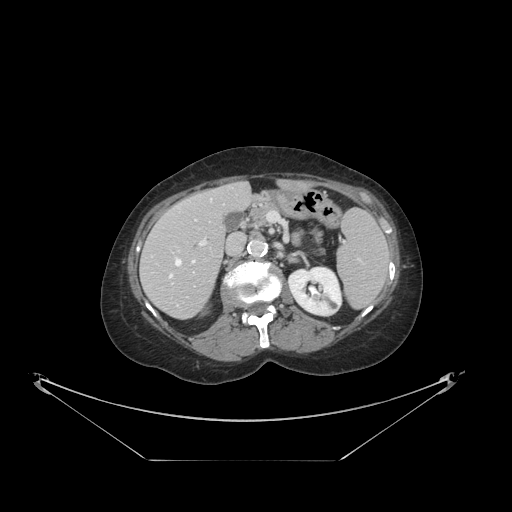
CT scan slice.

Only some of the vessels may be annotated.
Hepatic vessel = <box>200,241,204,245</box>, <box>175,259,180,265</box>, <box>168,274,171,277</box>, <box>192,260,194,262</box>, <box>267,210,281,222</box>.